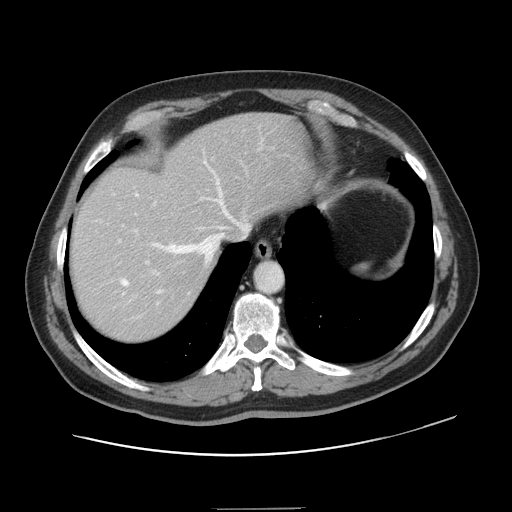
Image size 512x512; Computed tomography; Abdomen
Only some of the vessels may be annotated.
12 hepatic vessel regions appear at {"x1": 241, "y1": 225, "x2": 245, "y2": 227}, {"x1": 146, "y1": 261, "x2": 148, "y2": 263}, {"x1": 121, "y1": 279, "x2": 127, "y2": 284}, {"x1": 216, "y1": 189, "x2": 236, "y2": 222}, {"x1": 219, "y1": 232, "x2": 221, "y2": 234}, {"x1": 168, "y1": 235, "x2": 218, "y2": 254}, {"x1": 119, "y1": 240, "x2": 120, "y2": 241}, {"x1": 216, "y1": 178, "x2": 219, "y2": 185}, {"x1": 136, "y1": 193, "x2": 137, "y2": 195}, {"x1": 157, "y1": 290, "x2": 161, "y2": 292}, {"x1": 223, "y1": 227, "x2": 227, "y2": 228}, {"x1": 153, "y1": 243, "x2": 161, "y2": 247}.